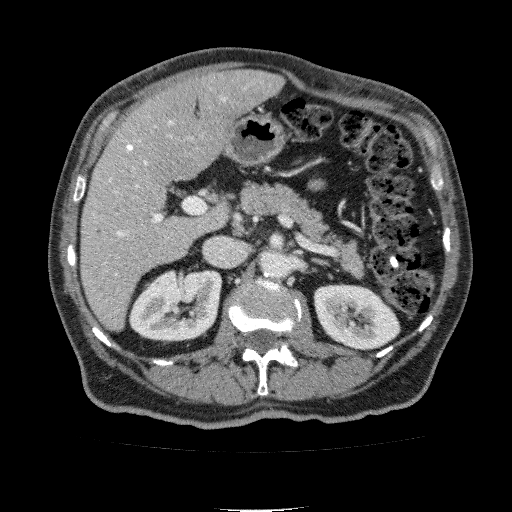 Abdomen. CT. 512x512 px.

• liver: 82:70:286:331
• kidney: 315:286:398:348, 130:271:220:339